FLAIR MR.
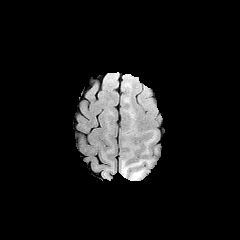
T1-weighted MR image.
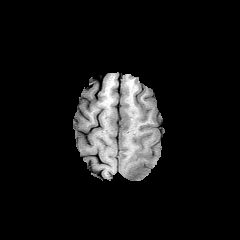
Post-contrast T1-weighted MRI.
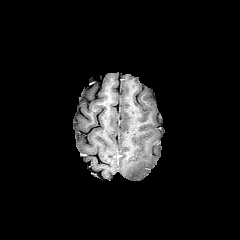
T2-weighted MRI.
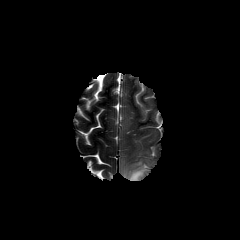
Edema — x1=128 y1=166 x2=145 y2=180.